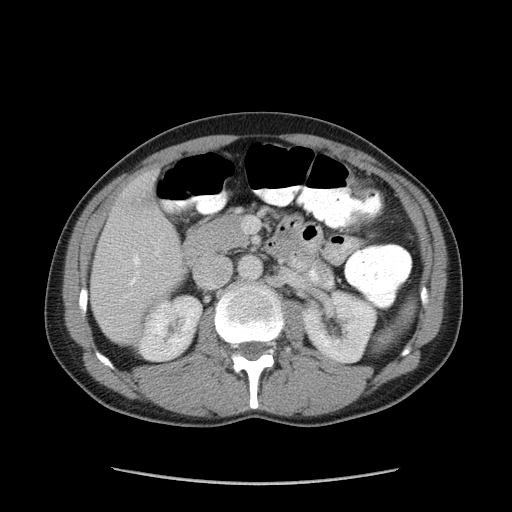

512x512 | CT image
Segmented structures:
• colon tumor: bbox(351, 186, 369, 199); bbox(348, 210, 368, 225)